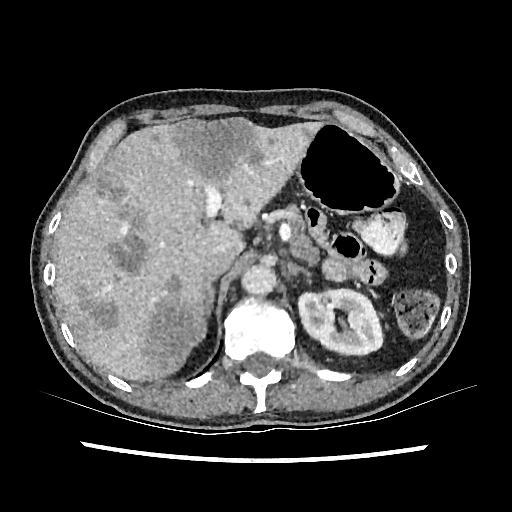
CT | Image size 512x512
{
  "liver": [
    "box(56, 122, 322, 378)"
  ],
  "kidney": [
    "box(298, 289, 382, 358)"
  ],
  "focal_liver_lesion": [
    "box(151, 134, 158, 142)",
    "box(66, 284, 118, 342)",
    "box(96, 176, 126, 201)",
    "box(267, 137, 277, 145)",
    "box(144, 276, 202, 373)",
    "box(107, 204, 148, 275)",
    "box(170, 118, 264, 181)",
    "box(300, 126, 313, 139)"
  ]
}